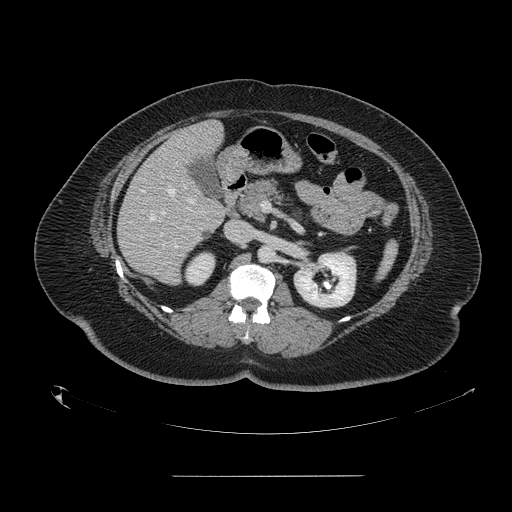

Abdomen; CT scan slice

spleen: <box>377,242,397,279</box>